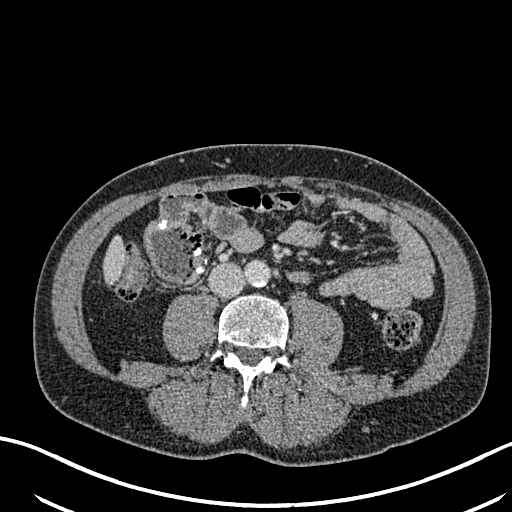

CT image | 512x512 px

The liver lies within region(103, 236, 123, 282).